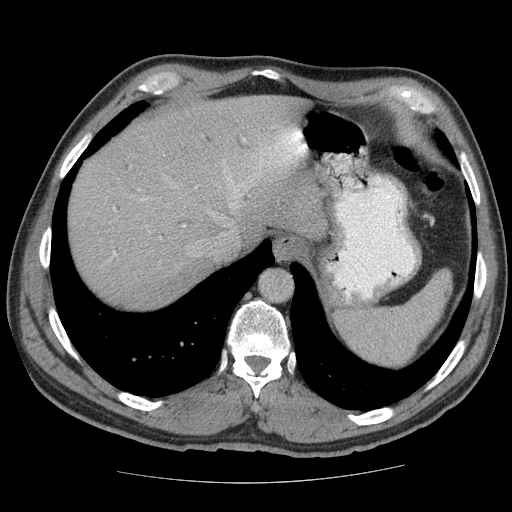

CT
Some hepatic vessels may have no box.
6 hepatic vessel regions appear at 112 251 114 257, 213 157 267 211, 113 208 115 210, 181 225 183 227, 187 209 234 256, 241 139 244 141.